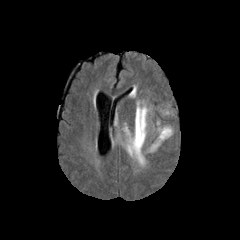
FLAIR magnetic resonance.
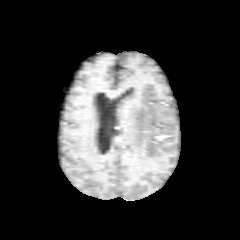
T1-weighted MRI.
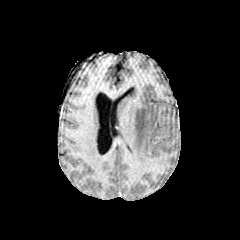
Post-contrast T1-weighted MR.
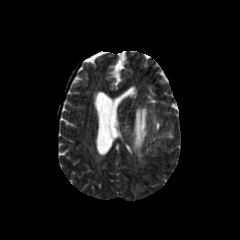
T2-weighted magnetic resonance of the same slice.
240x240.
edema:
  - rect(150, 127, 171, 151)
  - rect(127, 102, 147, 163)